Computed tomography
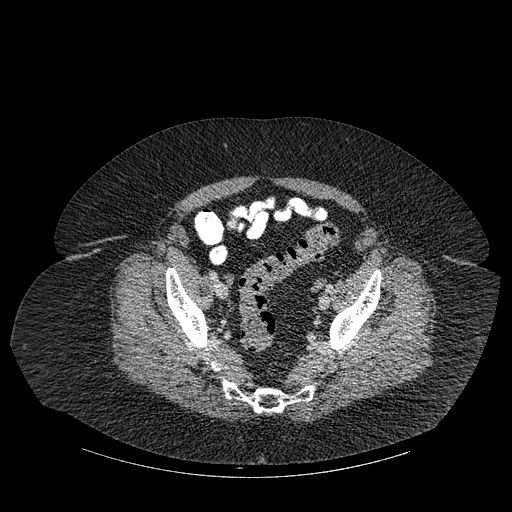

• bone: region(211, 361, 220, 370); region(166, 268, 210, 354); region(324, 270, 381, 352); region(222, 379, 314, 412)